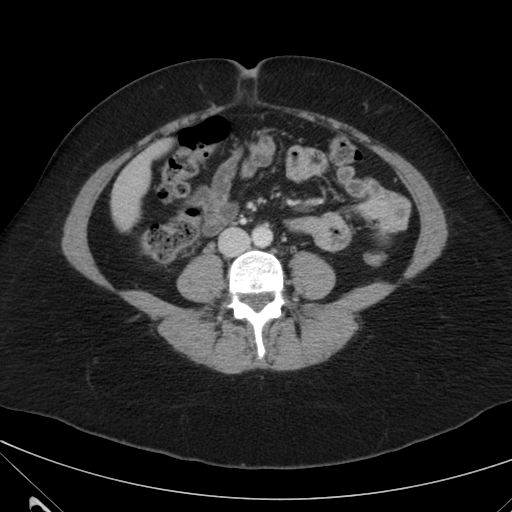 CT scan slice | 512x512 px

liver: (x1=112, y1=147, x2=160, y2=223)